Slice 30/85. CT slice.

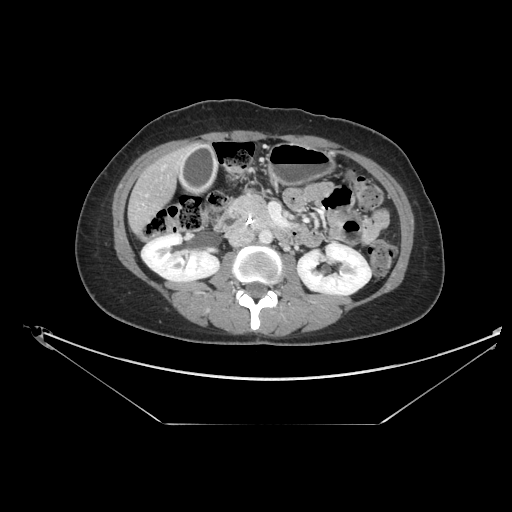
Pancreatic tumor: {"x1": 254, "y1": 201, "x2": 262, "y2": 210}.
Pancreas: {"x1": 232, "y1": 195, "x2": 273, "y2": 229}.